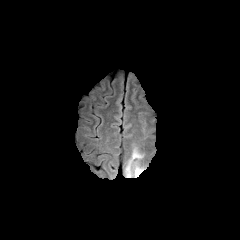
FLAIR MR.
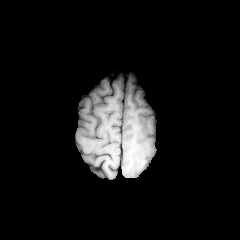
T1-weighted MRI.
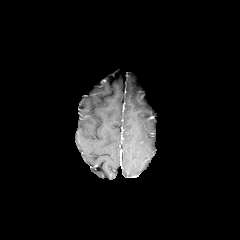
Post-contrast T1-weighted magnetic resonance of the same slice.
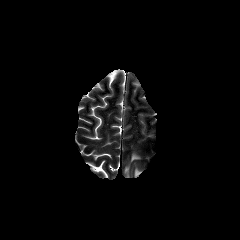
T2-weighted MR.
Annotated regions:
- edema: left=133, top=166, right=141, bottom=177